Computed tomography; Abdomen 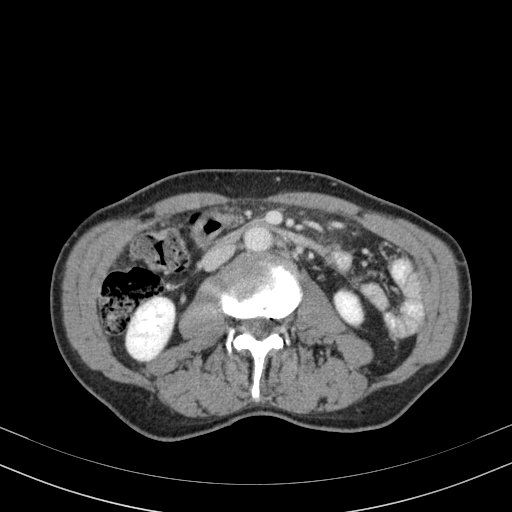 {
  "kidney": [
    "(left=126, top=298, right=174, bottom=359)",
    "(left=335, top=292, right=361, bottom=322)"
  ]
}